CT slice, Abdomen, Slice 29/42
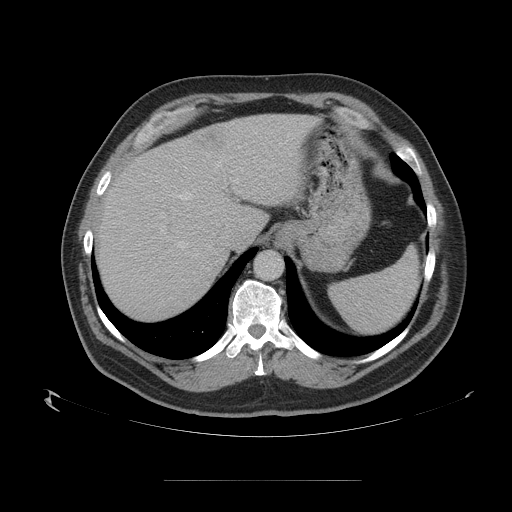 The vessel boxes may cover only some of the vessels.
Findings:
* liver tumor: [x1=195, y1=127, x2=224, y2=149]